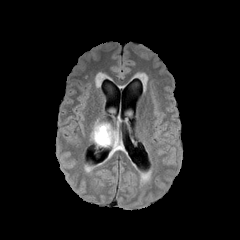
FLAIR magnetic resonance.
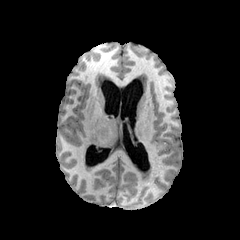
Same slice, T1-weighted MRI.
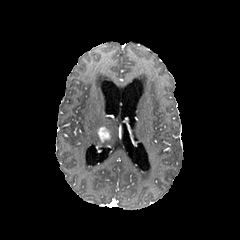
Post-contrast T1-weighted MR.
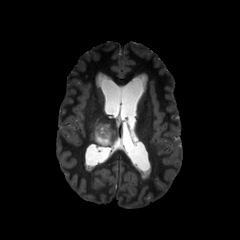
Same slice, T2-weighted MRI.
Brain.
edema: 90, 120, 110, 146 | non-enhancing tumor core: 98, 137, 109, 145 | enhancing tumor: 96, 125, 108, 141